Slice index 246, Computed tomography 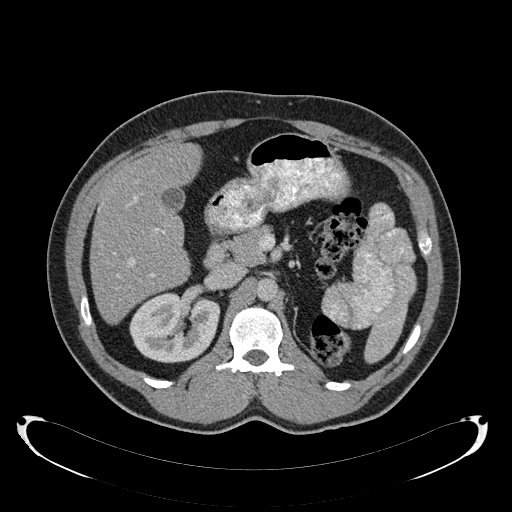
Kidney = [x1=130, y1=291, x2=219, y2=361].
Liver = [x1=90, y1=143, x2=199, y2=322].